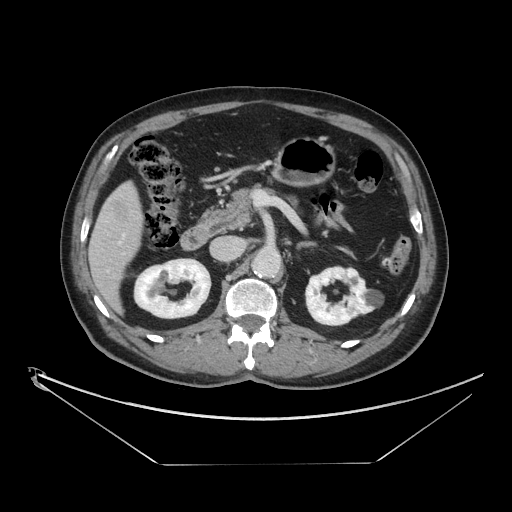

CT scan slice
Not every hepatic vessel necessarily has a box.
2 hepatic vessel regions are bounded by x1=122, y1=234, x2=124, y2=237; x1=119, y1=242, x2=121, y2=244.